CT image; Slice 275 of 401
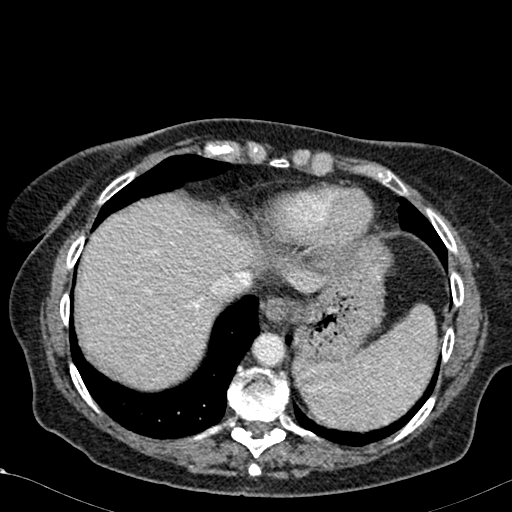

Segmented structures:
• liver: x1=290 y1=268 x2=323 y2=291, x1=80 y1=200 x2=254 y2=387